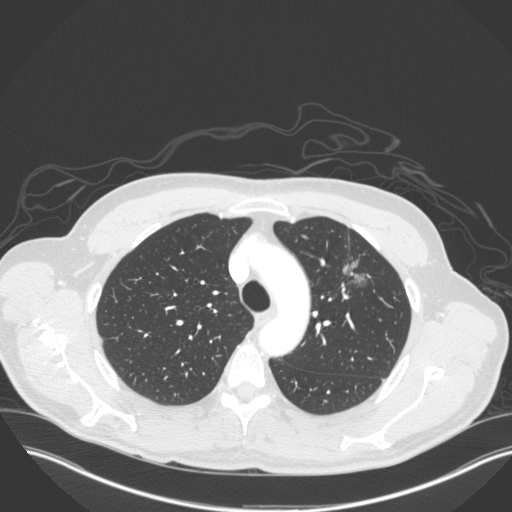 Thorax. 512x512 px. Computed tomography.

Lung tumor — [342, 254, 371, 286].